CT | 512x512 | Slice 79/161
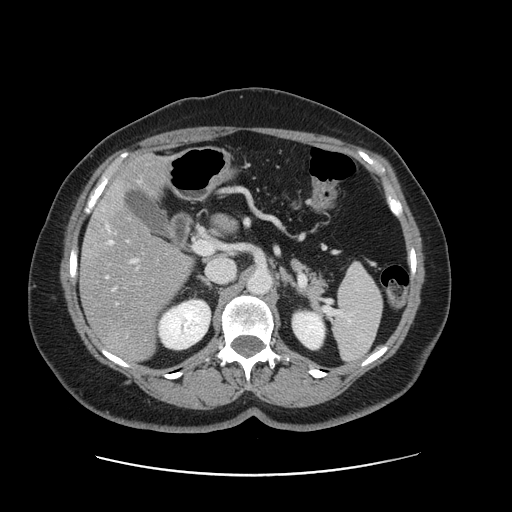

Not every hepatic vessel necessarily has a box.
Hepatic vessel at bbox(106, 276, 108, 277); bbox(131, 259, 137, 262); bbox(113, 287, 115, 290); bbox(106, 225, 109, 229); bbox(108, 240, 113, 244).